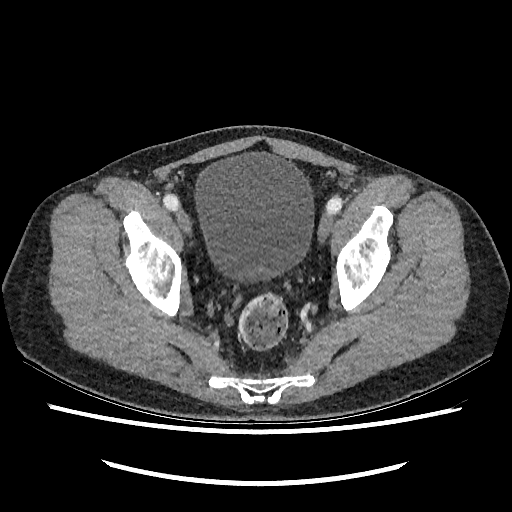

CT scan slice
Segmented structures:
- urinary bladder: rect(194, 151, 314, 283)